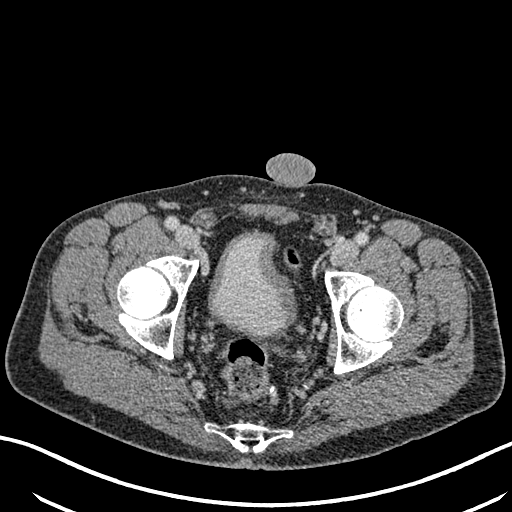

Pelvis, Computed tomography
The urinary bladder appears at bbox(212, 233, 287, 334).